Slice 50 of 155, Head, Image size 240x240
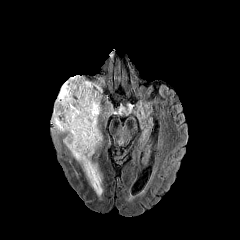
FLAIR MR image.
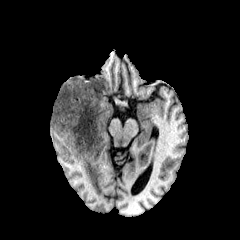
T1-weighted MR image of the same slice.
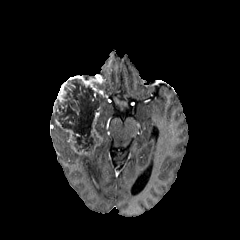
Post-contrast T1-weighted MR.
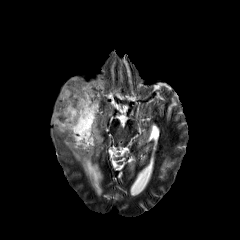
T2-weighted magnetic resonance of the same slice.
Edema — region(63, 138, 102, 195).
Non-enhancing tumor core — region(93, 82, 105, 90); region(50, 78, 103, 153).
Enhancing tumor — region(65, 129, 89, 156); region(69, 74, 105, 97); region(57, 81, 66, 101); region(91, 111, 99, 137).